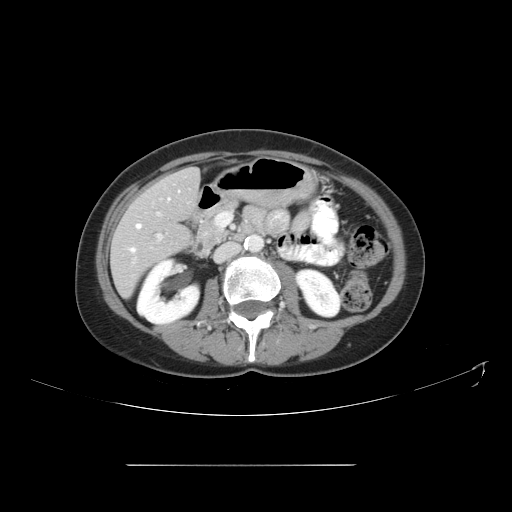 CT slice
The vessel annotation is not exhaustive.
7 hepatic vessel regions are located at bbox=[157, 234, 162, 240]; bbox=[136, 224, 140, 228]; bbox=[130, 247, 135, 251]; bbox=[168, 198, 170, 200]; bbox=[157, 212, 160, 215]; bbox=[134, 258, 136, 260]; bbox=[178, 190, 179, 192].